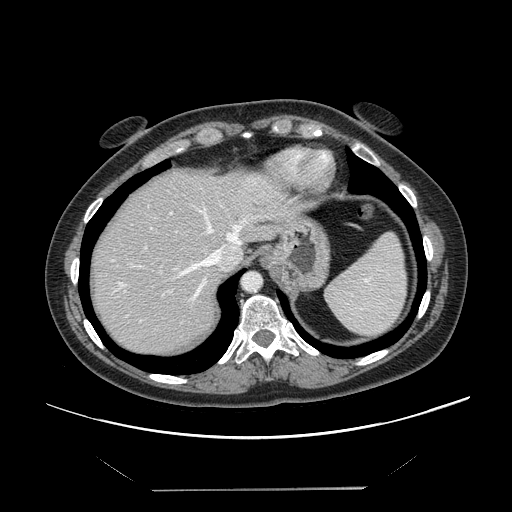

CT
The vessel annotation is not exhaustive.
12 hepatic vessel regions are bounded by 195:206:219:234, 219:200:226:210, 169:211:172:214, 162:290:171:295, 138:265:142:266, 174:215:261:276, 111:282:127:294, 130:263:133:265, 144:247:146:248, 191:274:207:300, 151:227:152:229, 263:216:266:216.